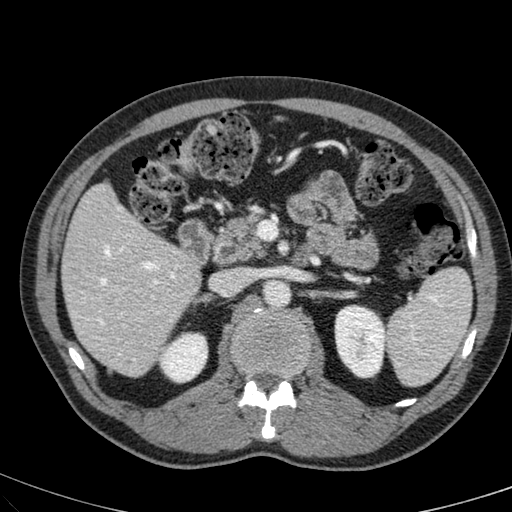
CT scan slice
Kidney: bounding box 336:307:384:376, 161:334:206:381.
Liver: bounding box 62:184:198:375.